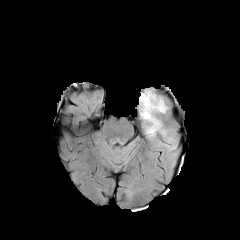
FLAIR MRI.
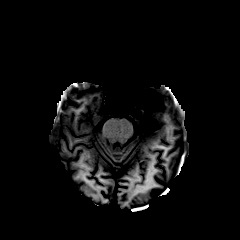
T1-weighted MRI.
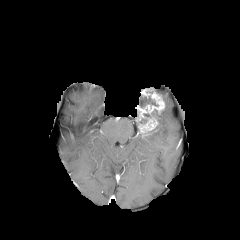
Post-contrast T1-weighted magnetic resonance.
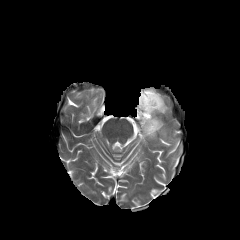
Same slice, T2-weighted magnetic resonance.
240x240 px. Head.
Non-enhancing tumor core = 139,96,157,107.
Edema = 143,120,162,137.
Enhancing tumor = 137,89,165,133.